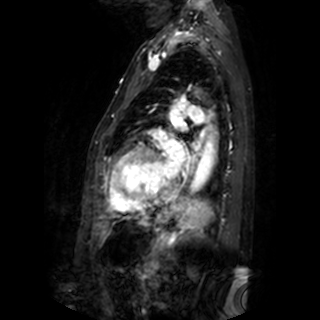

MR image. 2 left atrium regions are located at {"x1": 171, "y1": 111, "x2": 182, "y2": 126}, {"x1": 164, "y1": 141, "x2": 184, "y2": 177}.